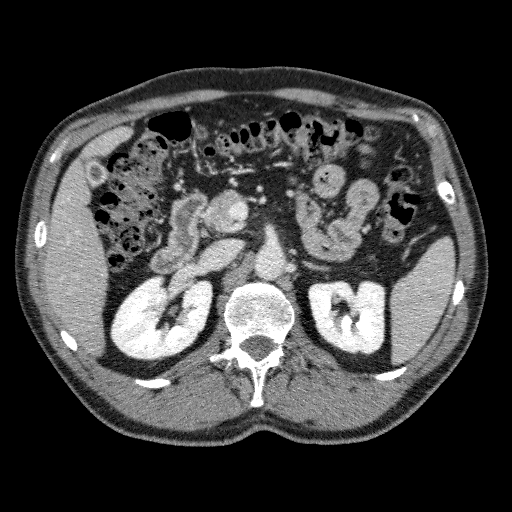

Computed tomography
Liver = left=44, top=127, right=131, bottom=354.
Kidney = left=112, top=278, right=211, bottom=358; left=309, top=282, right=383, bottom=352.